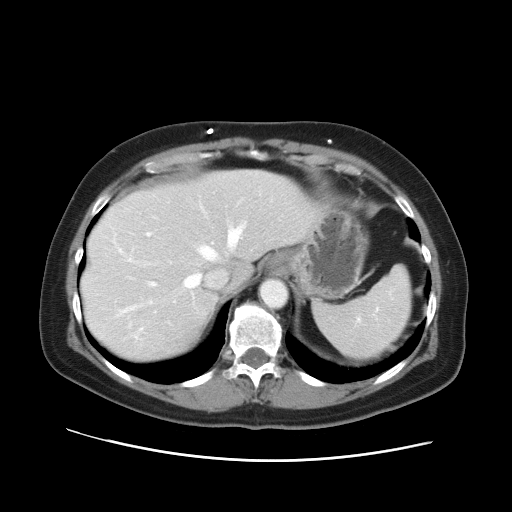
512x512 px. CT scan slice. Liver.

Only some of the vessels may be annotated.
hepatic vessel: left=117, top=304, right=142, bottom=315; left=147, top=300, right=152, bottom=303; left=144, top=263, right=147, bottom=263; left=182, top=272, right=201, bottom=288; left=196, top=244, right=217, bottom=260; left=115, top=244, right=136, bottom=262; left=227, top=222, right=245, bottom=249